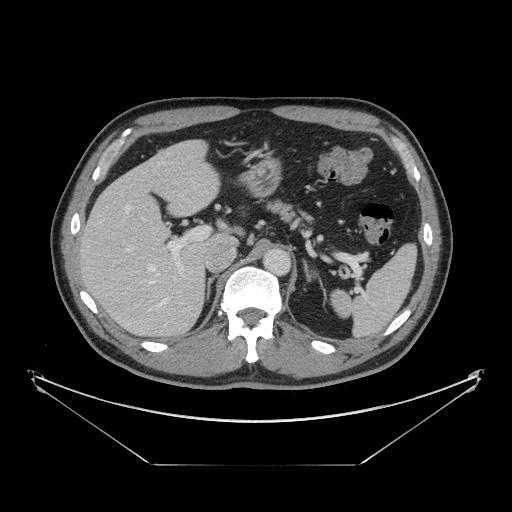

CT image | 512x512 px

Pancreas — [265, 198, 311, 221].